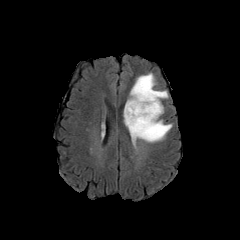
FLAIR MRI.
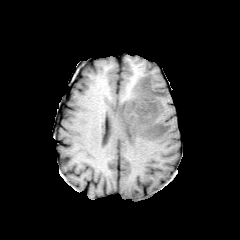
T1-weighted MR.
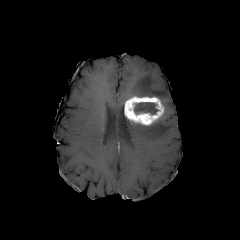
Post-contrast T1-weighted MR.
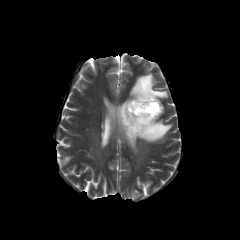
T2-weighted MR of the same slice.
Head, Image size 240x240
enhancing tumor: (124,95,164,125) | non-enhancing tumor core: (135,103,157,113) | edema: (123,110,172,146), (130,73,168,99)